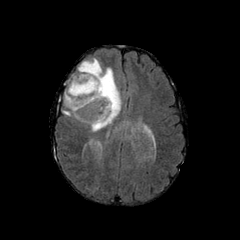
FLAIR MRI.
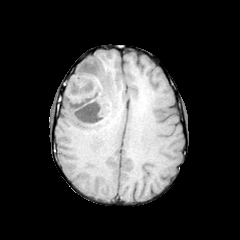
T1-weighted magnetic resonance of the same slice.
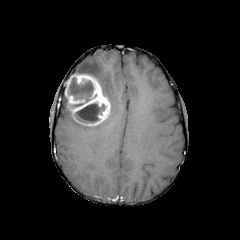
Post-contrast T1-weighted MR image.
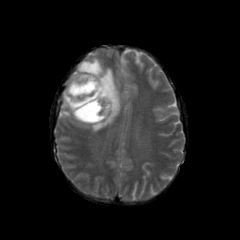
T2-weighted MR.
non-enhancing tumor core: [x1=69, y1=77, x2=93, y2=102], [x1=75, y1=103, x2=105, y2=122] | enhancing tumor: [x1=65, y1=73, x2=110, y2=125] | edema: [x1=78, y1=58, x2=121, y2=131], [x1=62, y1=96, x2=72, y2=117]